Slice index 108. Field of view 240x240 mm.
FLAIR MR image.
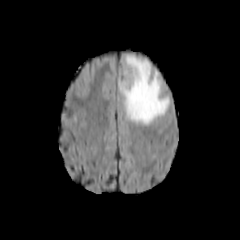
T1-weighted MR.
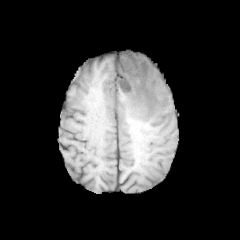
Post-contrast T1-weighted MR.
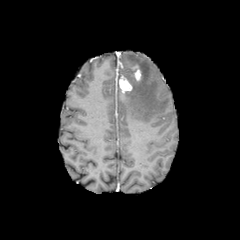
T2-weighted MRI.
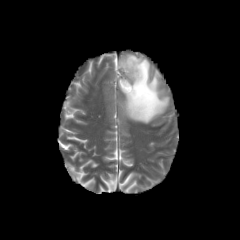
non-enhancing_tumor_core:
  - (122, 67, 133, 76)
edema:
  - (124, 55, 170, 125)
enhancing_tumor:
  - (119, 75, 132, 93)
  - (120, 63, 141, 79)